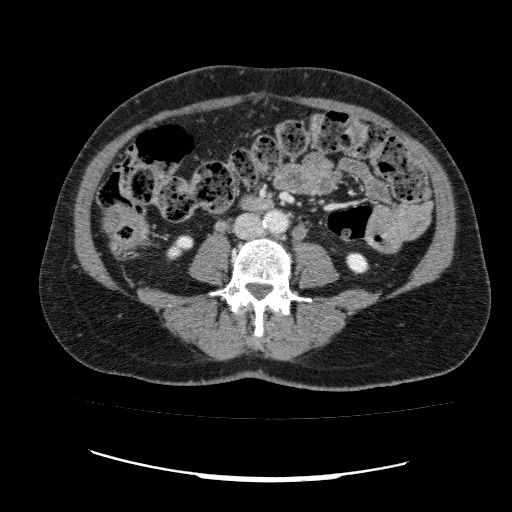 Abdomen, Image size 512x512, CT scan slice
kidney: box=[177, 237, 191, 247]; box=[348, 254, 366, 271]